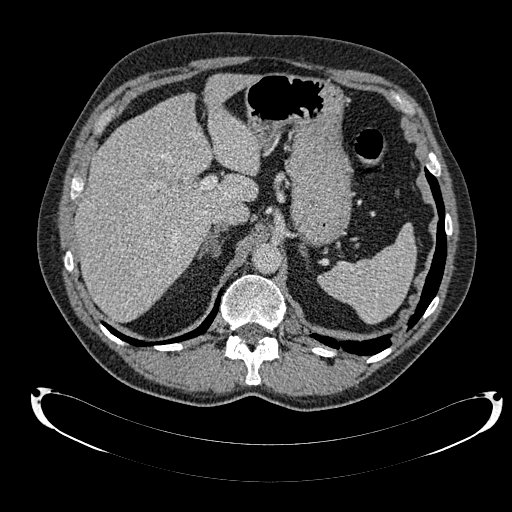 Liver; Computed tomography
{"liver": ["76,93,257,320", "205,74,258,174"]}